CT. 512x512. Slice index 65.
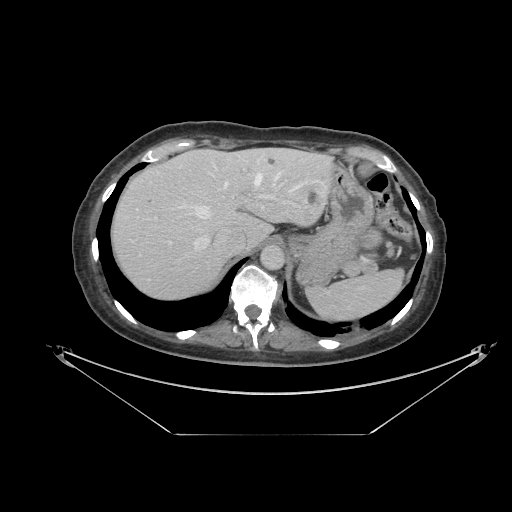 Pancreas: bounding box l=364, t=226, r=383, b=250; l=342, t=260, r=376, b=276.
Pancreatic tumor: bounding box l=360, t=228, r=381, b=249.